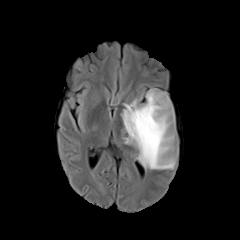
FLAIR MRI.
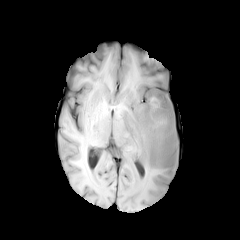
T1-weighted MR of the same slice.
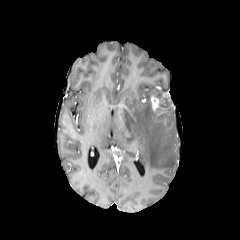
Post-contrast T1-weighted magnetic resonance.
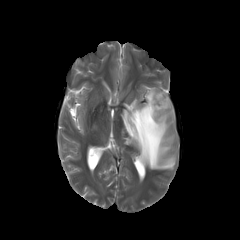
T2-weighted magnetic resonance of the same slice.
The enhancing tumor is bounded by {"x1": 151, "y1": 96, "x2": 159, "y2": 110}. The edema is located at {"x1": 120, "y1": 85, "x2": 178, "y2": 173}. The non-enhancing tumor core appears at {"x1": 148, "y1": 88, "x2": 174, "y2": 116}.